Slice index 21 | Magnetic resonance | 40x52
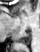
The posterior hippocampus appears at x1=18, y1=34, x2=30, y2=45.